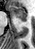 Medial temporal lobe | Magnetic resonance
The posterior hippocampus lies within (x1=22, y1=21, x2=25, y2=21). The anterior hippocampus lies within (x1=9, y1=5, x2=26, y2=20).